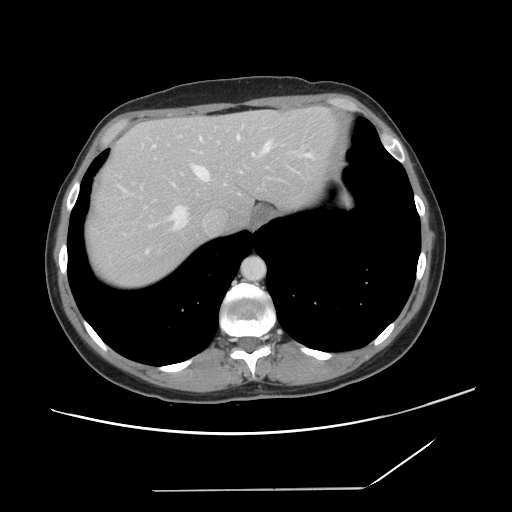
Abdomen, CT image, 512x512

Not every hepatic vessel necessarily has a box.
<segmentation>
  <hepatic_vessel>237:135:239:138, 217:141:218:142, 199:152:201:153, 146:250:148:252, 169:206:186:228, 173:184:174:185, 263:142:273:152, 152:144:155:147, 200:137:201:139, 304:153:311:157, 252:153:254:155, 118:186:126:192, 193:166:209:180, 145:206:146:208</hepatic_vessel>
</segmentation>